512x512 px, CT image, Slice 34 of 343, Pelvis 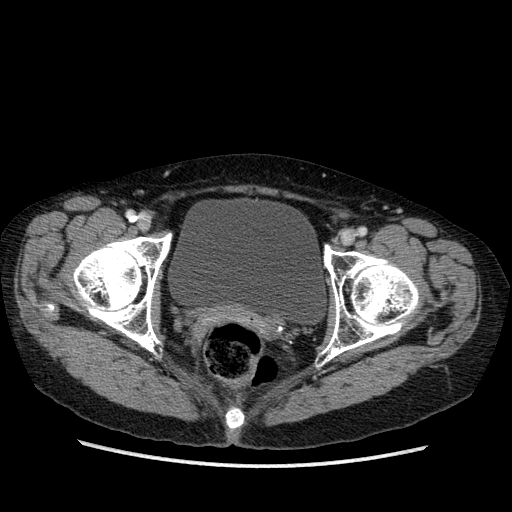
{"urinary_bladder": ["left=167, top=197, right=328, bottom=325"]}